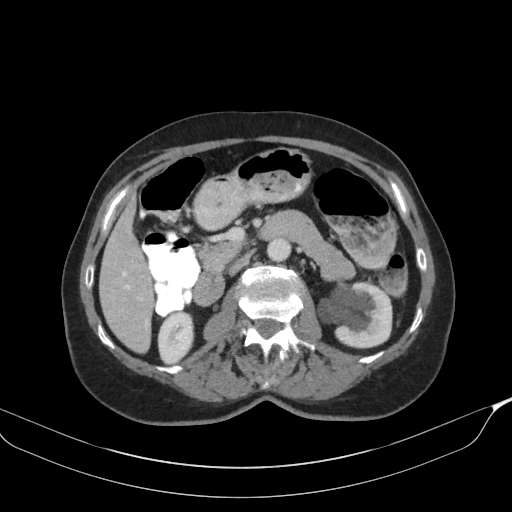

Computed tomography
pancreas:
  - <bbox>201, 242, 241, 272</bbox>